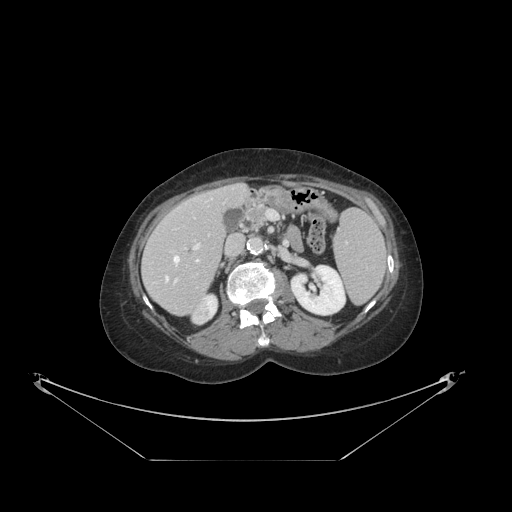

512x512 px, CT image, Abdomen
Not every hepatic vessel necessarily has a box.
Findings:
• hepatic vessel: 197,259,198,261; 165,277,168,282; 174,256,178,265; 194,244,198,248; 174,279,177,283